FLAIR MR.
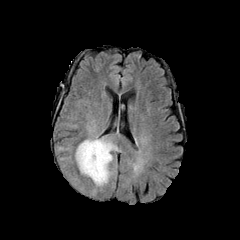
T1-weighted MR image.
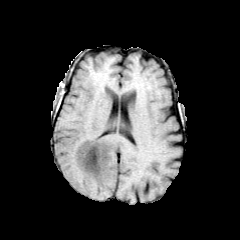
Post-contrast T1-weighted magnetic resonance.
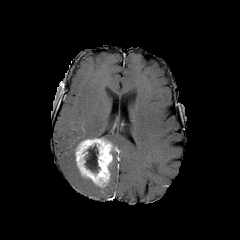
T2-weighted MR.
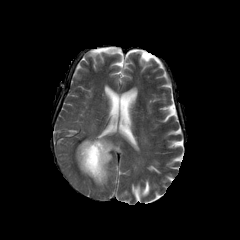
Brain.
Enhancing tumor — {"x1": 75, "y1": 139, "x2": 112, "y2": 187}.
Non-enhancing tumor core — {"x1": 85, "y1": 145, "x2": 100, "y2": 172}.
Edema — {"x1": 84, "y1": 117, "x2": 123, "y2": 185}, {"x1": 90, "y1": 181, "x2": 98, "y2": 195}.